Brain, Slice 67/155
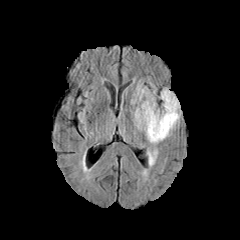
FLAIR magnetic resonance.
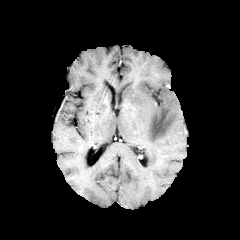
T1-weighted MR of the same slice.
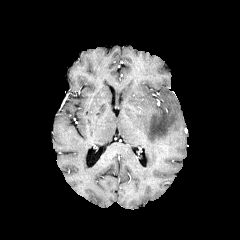
Post-contrast T1-weighted magnetic resonance.
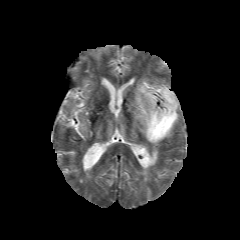
Same slice, T2-weighted MR.
edema: [135,83,180,143]